CT scan slice | 512x512 px 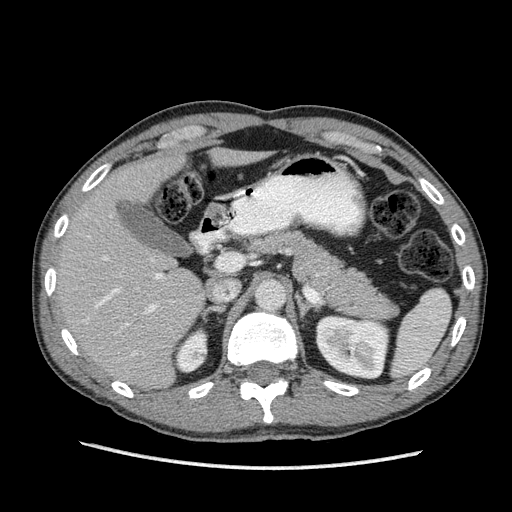

{"kidney": ["(317,317,386,377)", "(177,333,205,371)"], "liver": ["(52,150,207,390)", "(207,147,264,166)"]}